Slice index 55; Field of view 240 mm wide, 1.00 mm slice spacing; Head
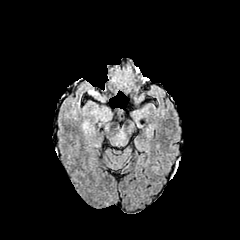
FLAIR MR.
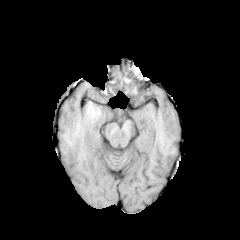
T1-weighted MR image of the same slice.
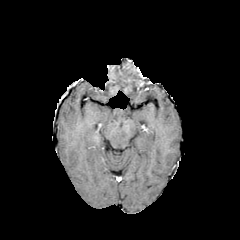
Post-contrast T1-weighted MR image.
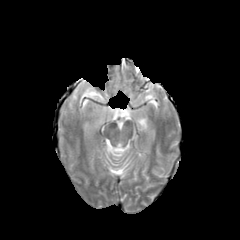
Same slice, T2-weighted MR image.
The edema is bounded by l=88, t=89, r=102, b=99.